Image width 240 mm; Image size 240x240
FLAIR MR.
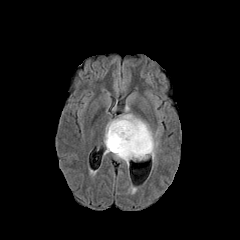
T1-weighted MR image.
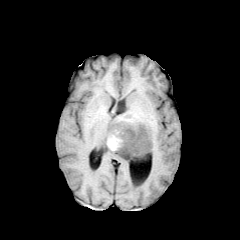
Post-contrast T1-weighted MR image.
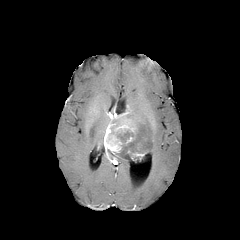
T2-weighted MR image.
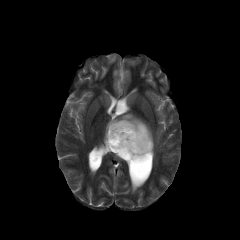
enhancing tumor: x1=131, y1=152, x2=145, y2=160; x1=104, y1=119, x2=137, y2=155 | edema: x1=105, y1=98, x2=158, y2=161; x1=113, y1=155, x2=129, y2=167 | non-enhancing tumor core: x1=116, y1=125, x2=150, y2=161